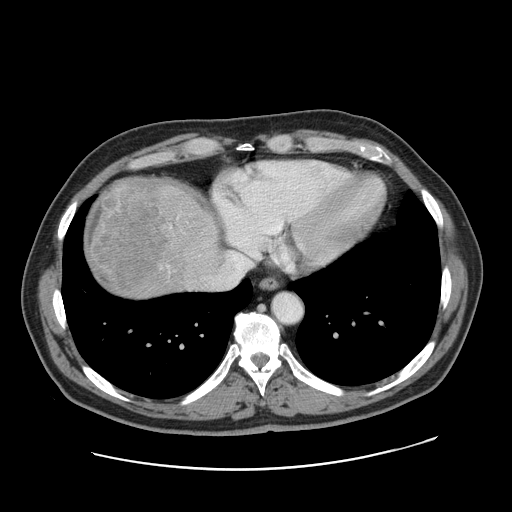
512x512; Computed tomography
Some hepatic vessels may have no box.
hepatic vessel: (187,287,191,289), (169,225,170,226) | liver tumor: (87,183,164,291)